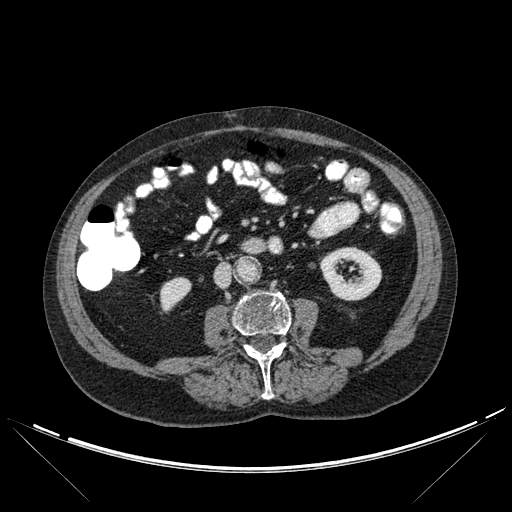

CT slice, Abdomen

bone:
  - region(233, 292, 290, 335)
  - region(244, 342, 285, 399)
kidney:
  - region(321, 248, 381, 299)
  - region(160, 278, 190, 310)